FLAIR MRI.
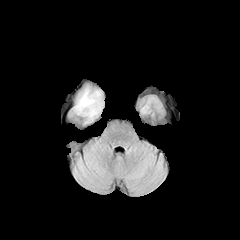
T1-weighted MR image.
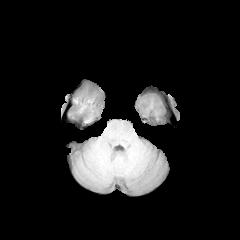
Post-contrast T1-weighted MRI.
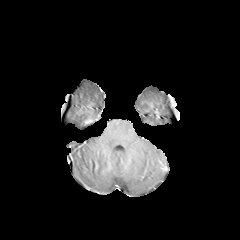
T2-weighted MR.
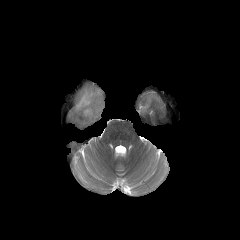
Head
The edema is at 73,86,103,123.